Head.
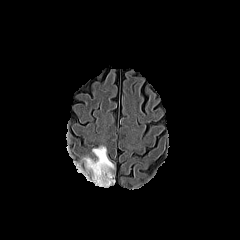
FLAIR magnetic resonance.
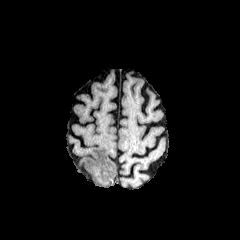
Same slice, T1-weighted MRI.
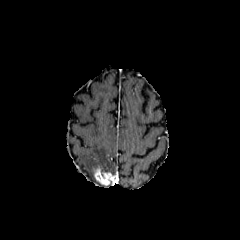
Post-contrast T1-weighted magnetic resonance of the same slice.
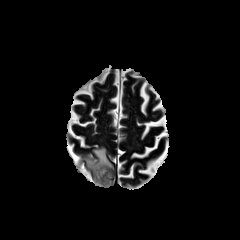
Same slice, T2-weighted MR.
enhancing tumor: (92,165,115,186) | edema: (85,146,114,172)